Medial temporal lobe; Slice 17 of 42; MR

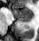
The anterior hippocampus appears at box(13, 8, 32, 18). The posterior hippocampus appears at box(17, 19, 30, 22).